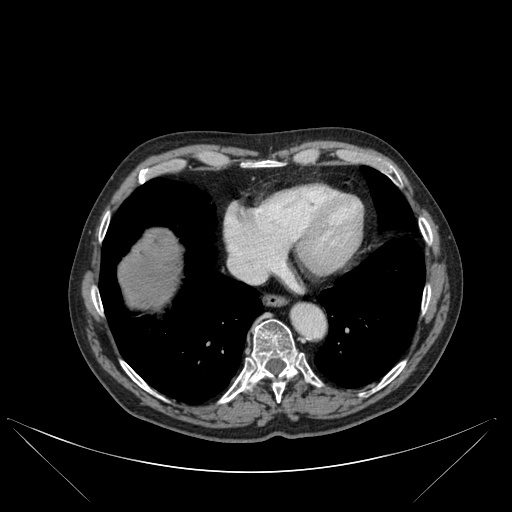

CT
The liver is located at l=119, t=229, r=180, b=308. 10 bone regions are located at l=99, t=212, r=109, b=240; l=375, t=361, r=405, b=389; l=384, t=165, r=395, b=178; l=120, t=361, r=151, b=392; l=219, t=319, r=321, b=402; l=422, t=286, r=430, b=312; l=419, t=218, r=432, b=243; l=91, t=291, r=102, b=312; l=251, t=161, r=280, b=167; l=139, t=169, r=148, b=183. 2 lung regions appear at l=99, t=178, r=262, b=403; l=315, t=166, r=425, b=388.